512x512. Liver. CT image.
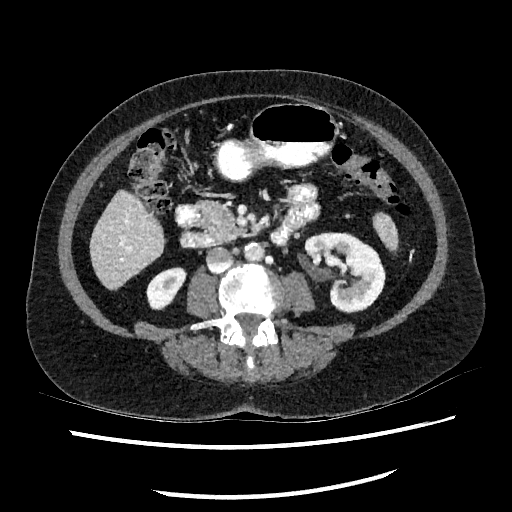
- kidney: [x1=147, y1=269, x2=184, y2=307], [x1=305, y1=234, x2=384, y2=310]
- liver: [x1=90, y1=190, x2=163, y2=288]